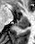
MRI
• posterior hippocampus: 13,21,27,29
• anterior hippocampus: 17,16,27,20